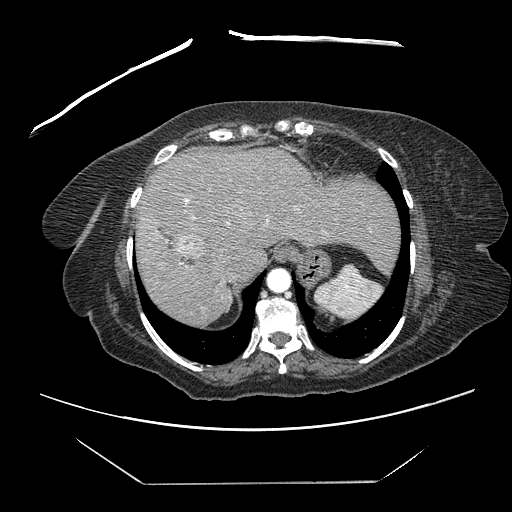 CT slice, Liver
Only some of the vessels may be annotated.
liver_tumor:
  - (left=180, top=238, right=205, bottom=256)
hepatic_vessel:
  - (left=185, top=199, right=188, bottom=202)